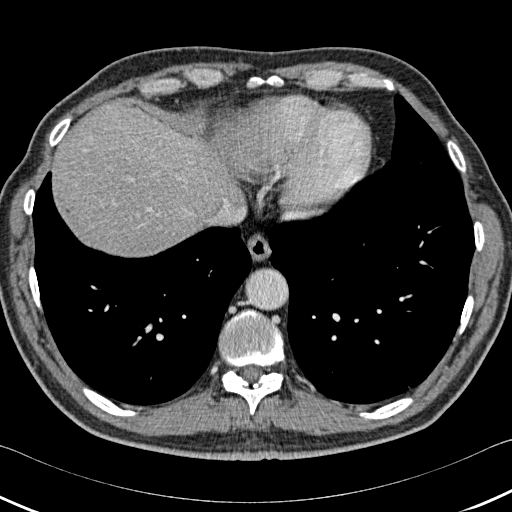
Abdomen | 512x512 | CT

Bone — box=[49, 118, 70, 145]; box=[83, 388, 135, 416]; box=[24, 189, 34, 214]; box=[448, 141, 465, 171]; box=[29, 267, 39, 307]; box=[360, 398, 412, 418]; box=[459, 296, 473, 333]; box=[222, 371, 282, 414]; box=[221, 311, 283, 366]; box=[474, 222, 484, 250]; box=[248, 76, 282, 85].
Liver — box=[234, 158, 251, 163]; box=[53, 106, 219, 256].
Lung — box=[266, 93, 475, 403]; box=[32, 171, 254, 405]; box=[20, 164, 29, 174].